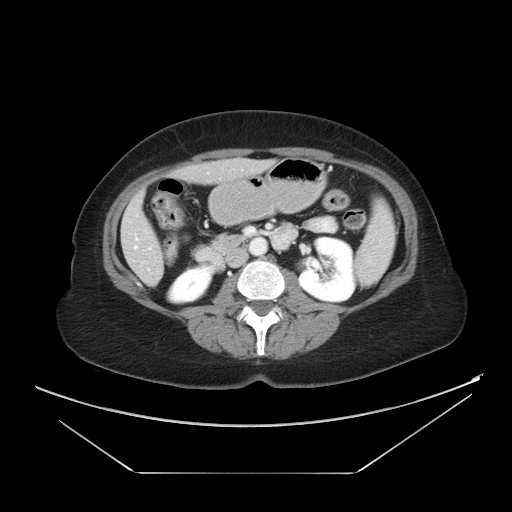

CT scan slice. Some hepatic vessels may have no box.
<segmentation>
  <hepatic_vessel>bbox(134, 246, 136, 248); bbox(135, 237, 137, 239)</hepatic_vessel>
</segmentation>